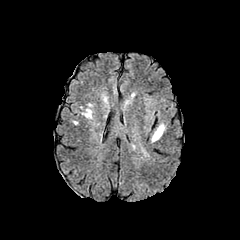
FLAIR magnetic resonance.
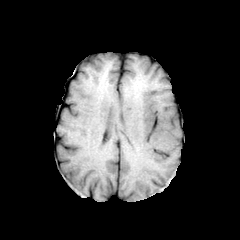
Same slice, T1-weighted MRI.
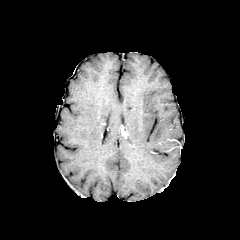
Same slice, post-contrast T1-weighted MR.
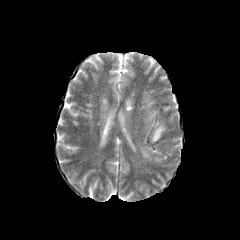
T2-weighted magnetic resonance of the same slice.
Brain
edema:
  - <bbox>140, 146, 150, 158</bbox>
  - <bbox>150, 123, 165, 143</bbox>